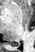 MRI slice
The posterior hippocampus lies within 7 42 17 46.